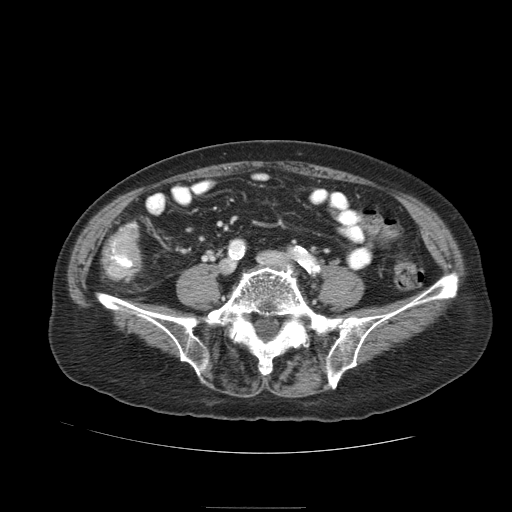
CT
Colon tumor = box=[103, 227, 141, 281].